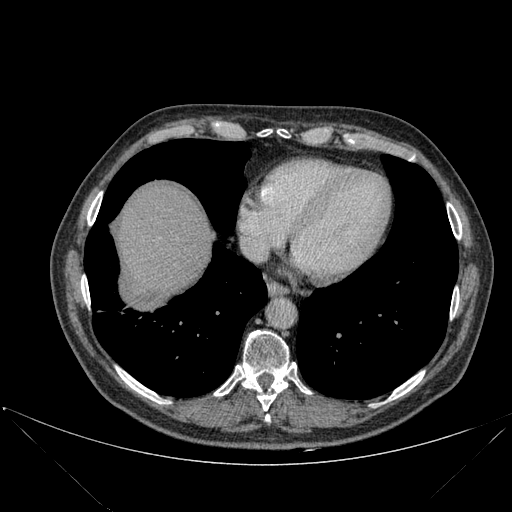
Liver; CT scan slice
lung:
  - left=296, top=154, right=458, bottom=399
  - left=84, top=139, right=266, bottom=396
liver:
  - left=111, top=186, right=215, bottom=311
bone:
  - left=87, top=191, right=102, bottom=225
  - left=81, top=275, right=90, bottom=305
  - left=450, top=287, right=459, bottom=318
  - left=214, top=330, right=297, bottom=410
  - left=447, top=203, right=461, bottom=239
  - left=116, top=367, right=163, bottom=403
  - left=388, top=371, right=424, bottom=400
  - left=277, top=129, right=286, bottom=136